Slice 52/155, Head
FLAIR magnetic resonance.
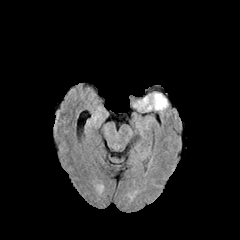
T1-weighted MRI.
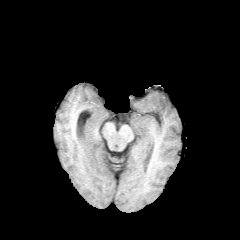
Post-contrast T1-weighted magnetic resonance.
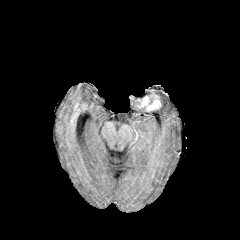
T2-weighted MR image.
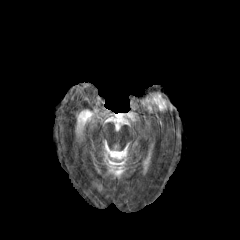
{
  "edema": [
    "133:100:142:109",
    "143:92:168:111"
  ],
  "enhancing_tumor": [
    "145:96:160:110",
    "141:96:149:106"
  ]
}